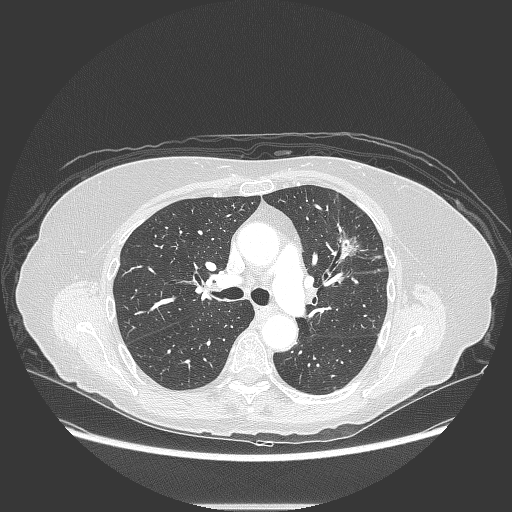
Computed tomography; Thorax; 512x512 px
<segmentation>
  <lung_tumor>[335,225,364,263]</lung_tumor>
</segmentation>